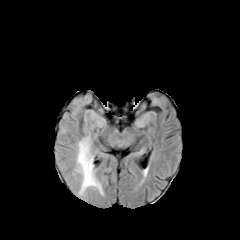
FLAIR MRI.
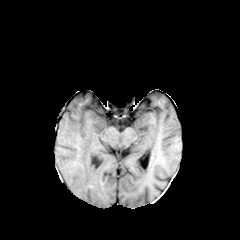
Same slice, T1-weighted MR.
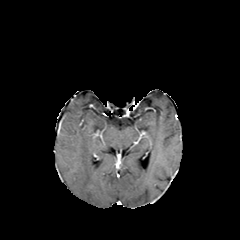
Post-contrast T1-weighted magnetic resonance.
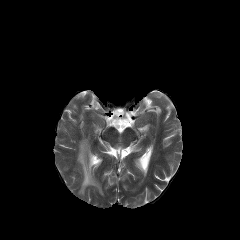
T2-weighted MR.
Head
Edema = <box>76,137,102,195</box>.